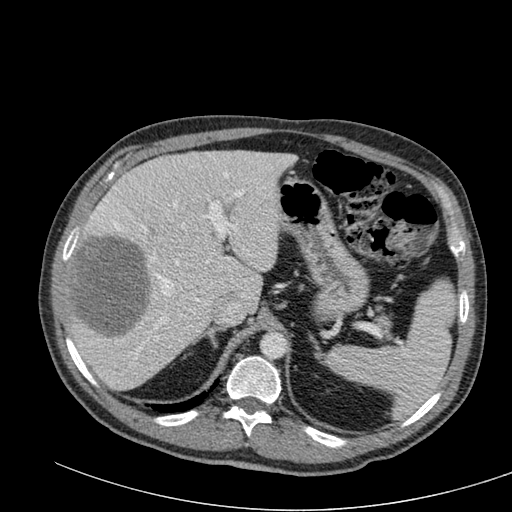
CT image

Findings:
- focal liver lesion: [x1=65, y1=235, x2=149, y2=336]
- liver: [x1=67, y1=151, x2=295, y2=389]